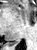
MR.

{"posterior_hippocampus": ["10:41:15:44"]}